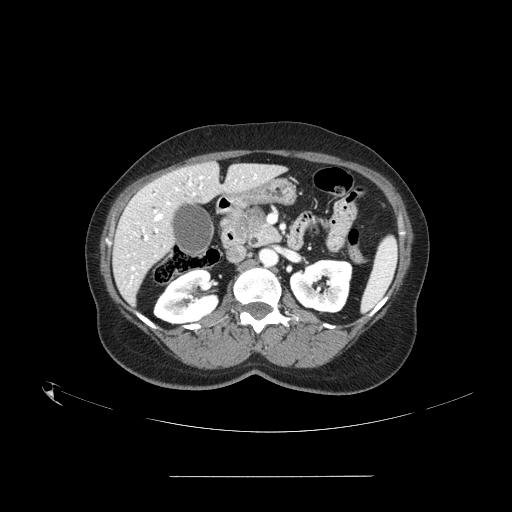 CT | Image size 512x512
Pancreas: x1=233 y1=215 x2=279 y2=244.
Pancreatic tumor: x1=236 y1=208 x2=264 y2=234.